Slice 69/155
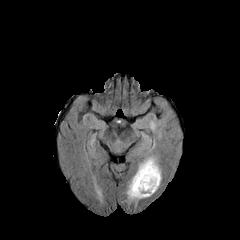
FLAIR MRI.
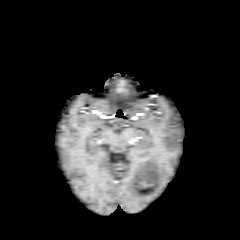
T1-weighted MRI.
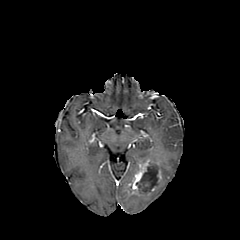
Post-contrast T1-weighted MR.
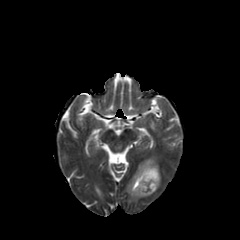
T2-weighted MR image of the same slice.
non-enhancing tumor core: {"x1": 136, "y1": 167, "x2": 158, "y2": 193} | edema: {"x1": 141, "y1": 132, "x2": 151, "y2": 144}, {"x1": 126, "y1": 155, "x2": 161, "y2": 201} | enhancing tumor: {"x1": 132, "y1": 160, "x2": 149, "y2": 191}